CT scan slice. Image size 512x512. Field of view 350x350 mm.

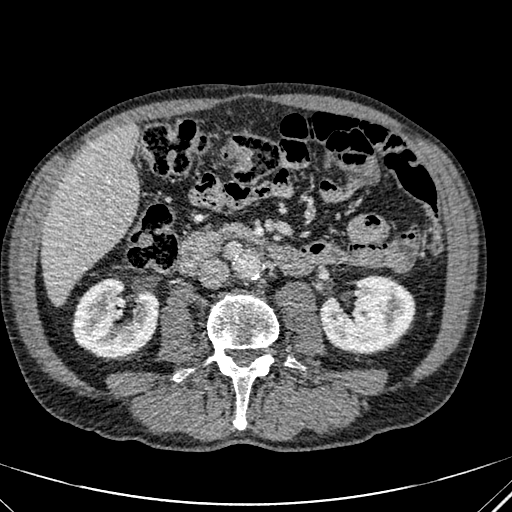

Liver at 41:123:138:302.
Kidney at 321:277:413:352, 74:279:157:356.